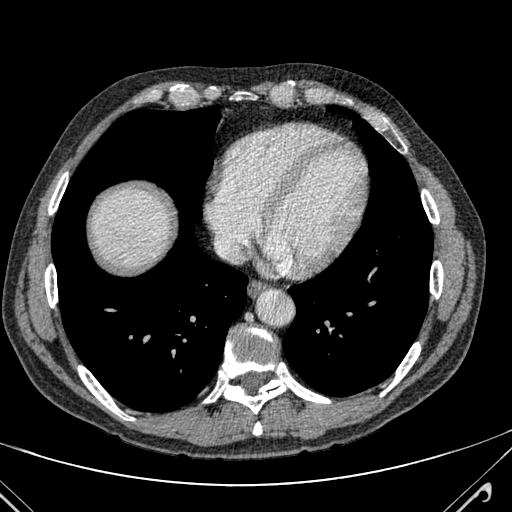
CT slice
Liver = box=[96, 194, 166, 265].